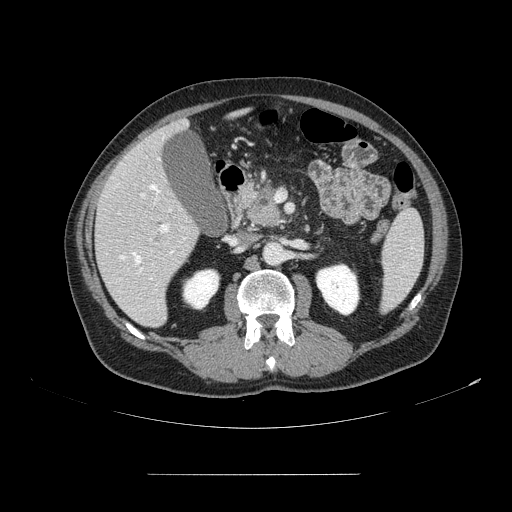
Computed tomography

pancreas:
  - 245, 183, 284, 227